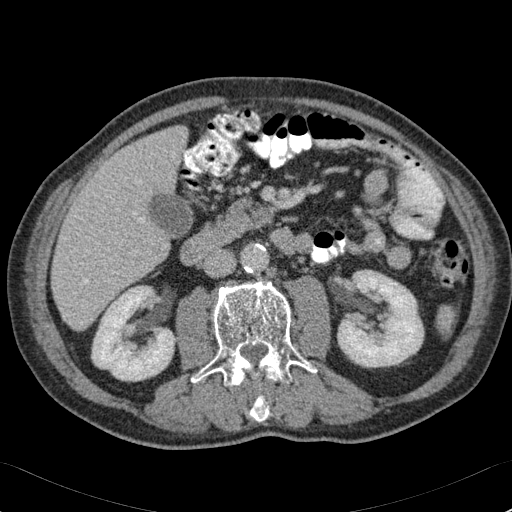

Liver. CT image.

Liver — [52, 126, 187, 330].
Kidney — [92, 286, 174, 380], [338, 270, 423, 366].